Image size 35x55; MR image; Medial temporal lobe 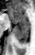

anterior hippocampus: box(10, 8, 28, 23) | posterior hippocampus: box(14, 24, 28, 43)